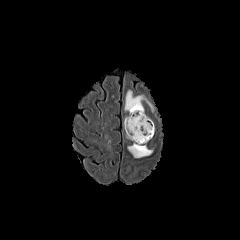
FLAIR MR.
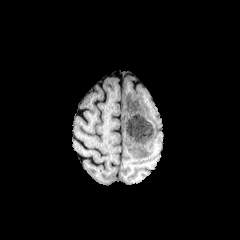
Same slice, T1-weighted MR.
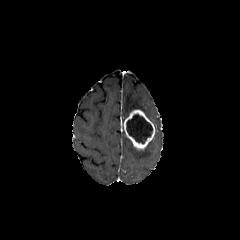
Post-contrast T1-weighted magnetic resonance.
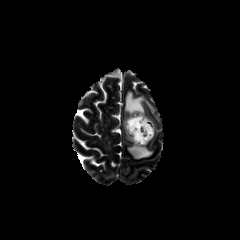
T2-weighted MRI of the same slice.
Head
2 edema regions are bounded by bbox=[124, 91, 160, 122]; bbox=[127, 146, 152, 158]. The enhancing tumor is located at bbox=[123, 108, 155, 150]. The non-enhancing tumor core appears at bbox=[126, 114, 152, 144].